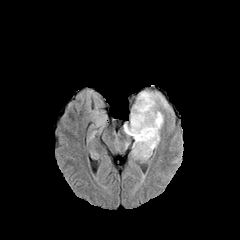
FLAIR MRI.
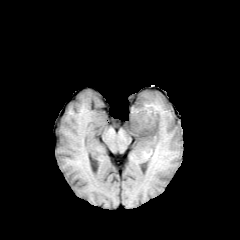
T1-weighted magnetic resonance of the same slice.
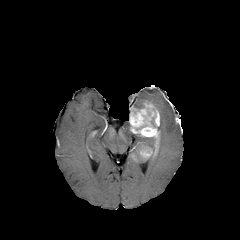
Post-contrast T1-weighted MR image.
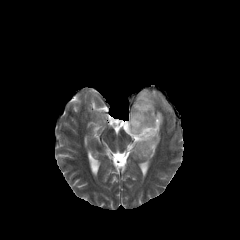
Same slice, T2-weighted magnetic resonance.
Brain
non-enhancing_tumor_core:
  - 133:100:152:109
  - 140:141:153:155
enhancing_tumor:
  - 140:147:152:158
  - 129:103:159:136
edema:
  - 123:90:173:162